512x512 px | Abdomen | Computed tomography
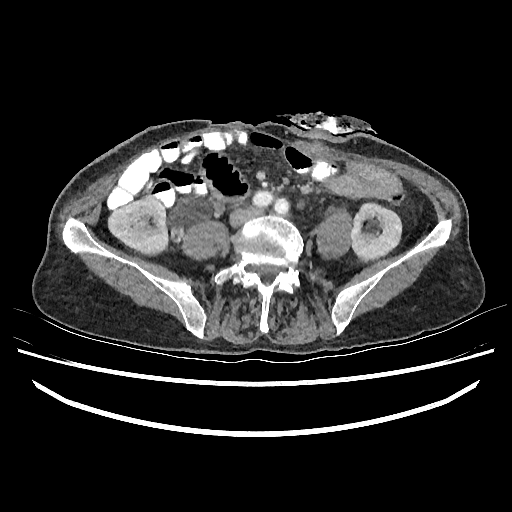

Kidney: bounding box (362,276,378,287), (108,197,167,252), (351,204,401,258).